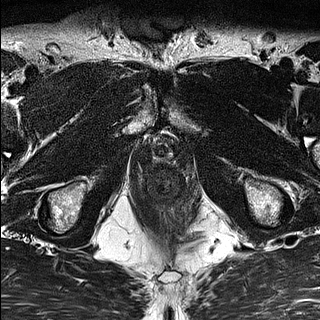
T2-weighted MR.
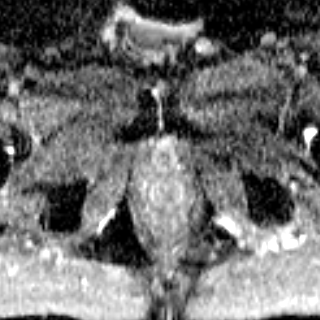
ADC MR image.
Pelvis.
The prostate transition zone lies within (left=155, top=145, right=172, bottom=161).